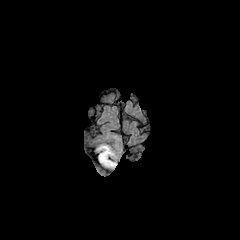
FLAIR MR.
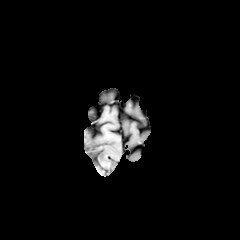
T1-weighted MRI.
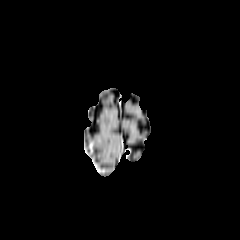
Post-contrast T1-weighted magnetic resonance.
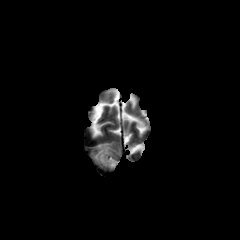
T2-weighted magnetic resonance.
Head.
edema: bbox=[96, 144, 119, 168]